Slice 16/30, 34x51, Field of view 34 mm wide, 1.00 mm slice spacing, MR 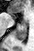
anterior_hippocampus:
  - 24 14 24 17
  - 23 18 24 20
  - 9 11 12 11
posterior_hippocampus:
  - 14 21 26 40